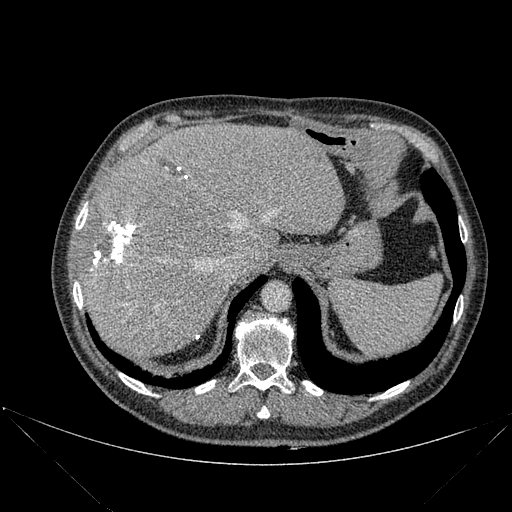
Computed tomography; Image size 512x512; Liver
- lung: [88,276,266,388], [292,168,465,393]
- bone: [303,381,322,395], [230,318,293,392], [195,380,215,393], [119,373,151,395], [258,406,269,417], [454,301,462,323], [76,205,87,229], [73,282,82,308], [379,381,409,398], [460,220,467,242]
- liver: [78,124,345,356]
- focal liver lesion: [157,161,175,174]